512x512 px; Computed tomography
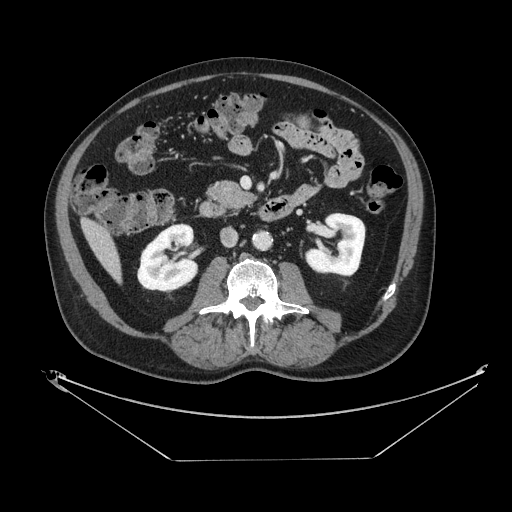 <segmentation>
  <pancreas>[210, 181, 256, 209]</pancreas>
</segmentation>